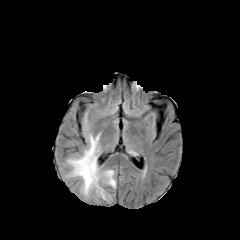
FLAIR MR image.
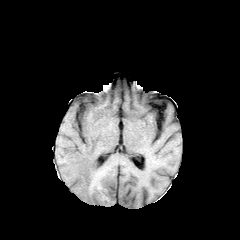
T1-weighted MR.
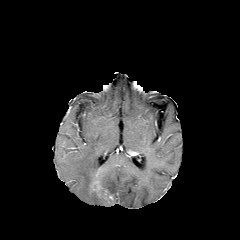
Post-contrast T1-weighted MRI of the same slice.
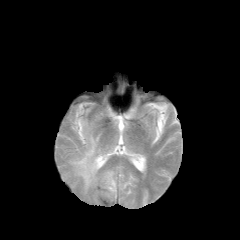
T2-weighted MRI.
Image size 240x240.
Edema: {"x1": 68, "y1": 122, "x2": 116, "y2": 199}.